Liver | Slice 73 of 135 | CT
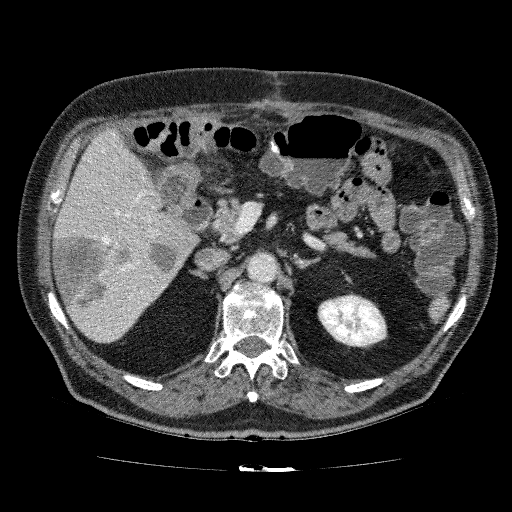
Findings:
• kidney: (left=318, top=295, right=386, bottom=346)
• liver: (left=53, top=127, right=198, bottom=343)
• liver lesion: (left=145, top=235, right=179, bottom=275), (left=51, top=231, right=133, bottom=310)